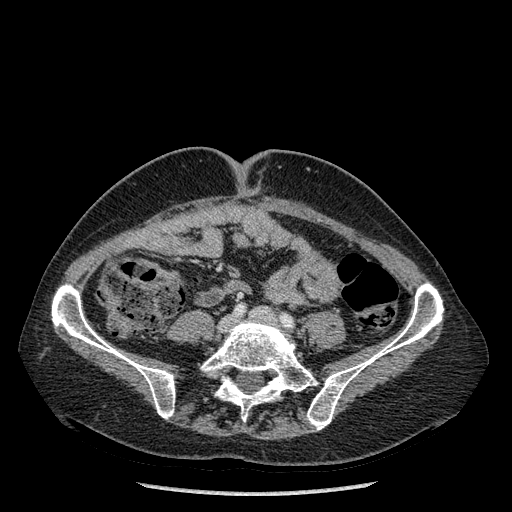
CT image
3 bone regions are bounded by 200:316:318:421, 51:283:175:419, 306:282:443:430.